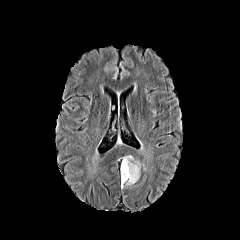
FLAIR magnetic resonance.
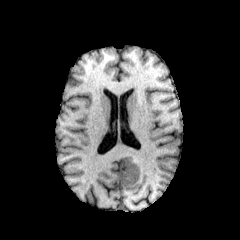
T1-weighted magnetic resonance.
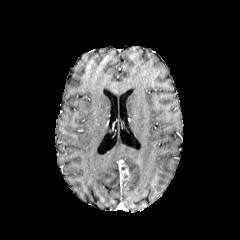
Post-contrast T1-weighted magnetic resonance.
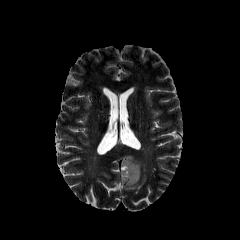
T2-weighted MR of the same slice.
Brain
<segmentation>
  <edema>(x1=122, y1=155, x2=140, y2=185)</edema>
  <enhancing_tumor>(x1=120, y1=162, x2=130, y2=181)</enhancing_tumor>
</segmentation>